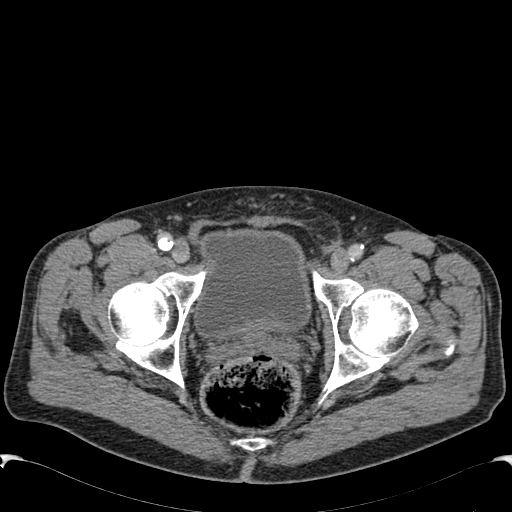 CT
{"urinary_bladder": ["box(193, 226, 311, 347)"]}